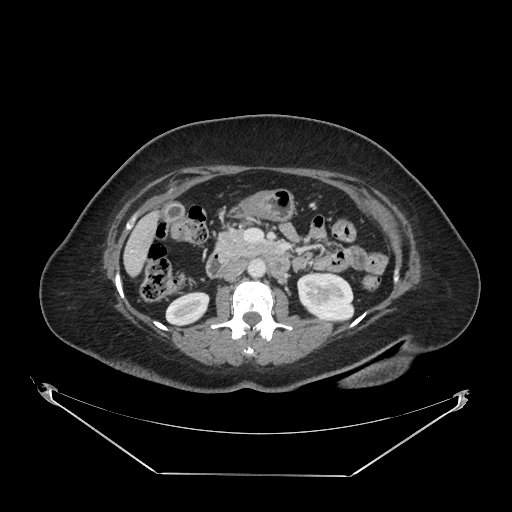

CT slice
pancreas: <box>216,228,269,257</box>